Computed tomography | Slice index 463

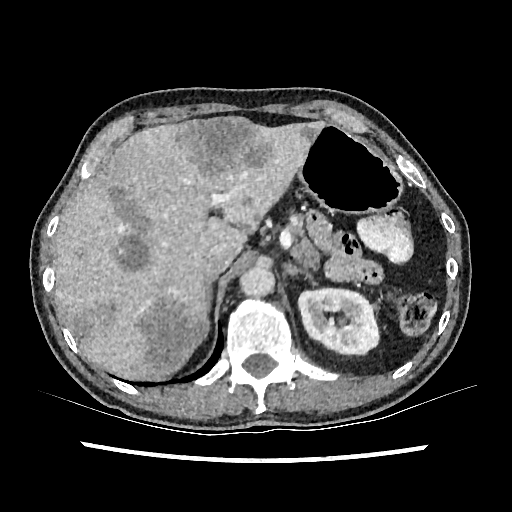
{"focal_liver_lesion": ["(176,117,273,179)", "(155,277,173,292)", "(240,195,253,206)", "(107,186,152,272)", "(134,297,205,376)", "(147,192,157,200)", "(299,125,317,141)", "(252,212,264,224)", "(71,304,116,342)"], "liver": ["(54,120,328,377)"], "kidney": ["(299,289,378,353)"]}